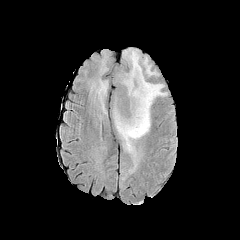
FLAIR magnetic resonance.
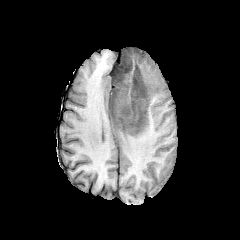
T1-weighted magnetic resonance.
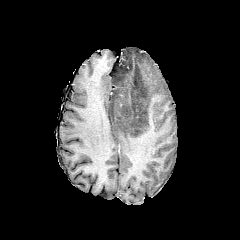
Post-contrast T1-weighted MR image.
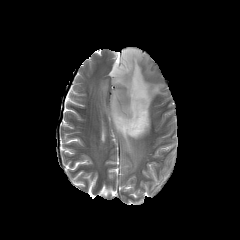
T2-weighted MR image.
240x240
non-enhancing tumor core: box(112, 68, 147, 126); box(116, 56, 131, 81) | edema: box(112, 48, 165, 171)